FLAIR MRI.
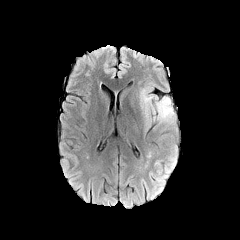
T1-weighted magnetic resonance.
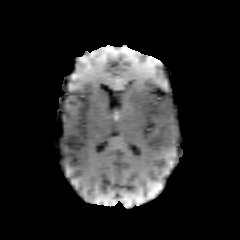
Post-contrast T1-weighted MR image.
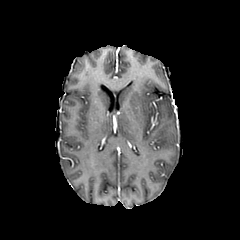
T2-weighted MR image.
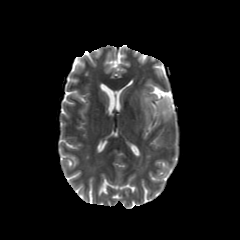
Head; Image size 240x240
Edema: <bbox>139, 84, 176, 130</bbox>.